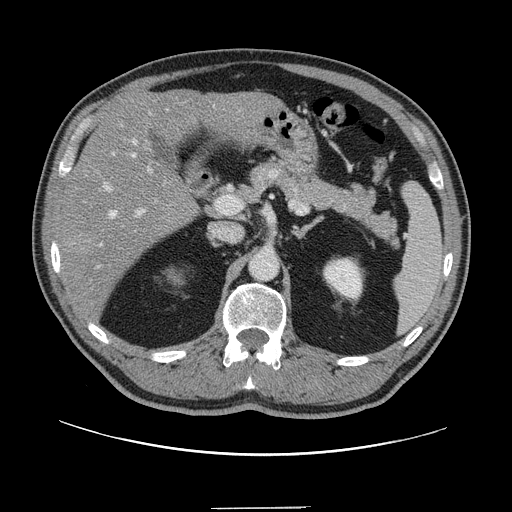 512x512 | CT image
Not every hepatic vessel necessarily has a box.
Liver tumor — {"x1": 76, "y1": 236, "x2": 95, "y2": 250}.
Hepatic vessel — {"x1": 110, "y1": 211, "x2": 116, "y2": 217}, {"x1": 167, "y1": 109, "x2": 168, "y2": 110}, {"x1": 113, "y1": 153, "x2": 114, "y2": 154}, {"x1": 137, "y1": 210, "x2": 144, "y2": 214}, {"x1": 148, "y1": 169, "x2": 151, "y2": 172}, {"x1": 131, "y1": 154, "x2": 136, "y2": 157}, {"x1": 133, "y1": 140, "x2": 136, "y2": 143}, {"x1": 149, "y1": 112, "x2": 150, "y2": 114}, {"x1": 100, "y1": 244, "x2": 101, "y2": 245}, {"x1": 104, "y1": 182, "x2": 111, "y2": 190}.